FLAIR magnetic resonance.
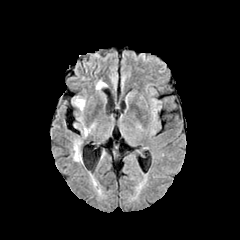
T1-weighted MRI.
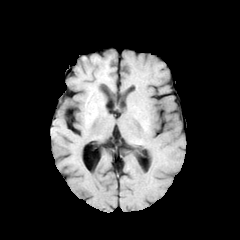
Post-contrast T1-weighted MR image.
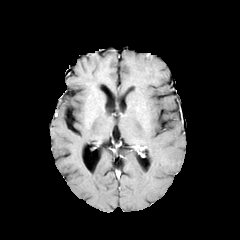
T2-weighted MR image.
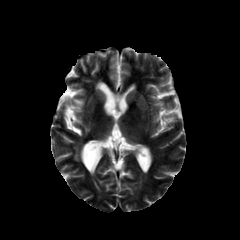
<segmentation>
  <edema>(left=73, top=140, right=82, bottom=161), (left=96, top=80, right=107, bottom=90), (left=74, top=97, right=85, bottom=111)</edema>
</segmentation>